CT, Abdomen

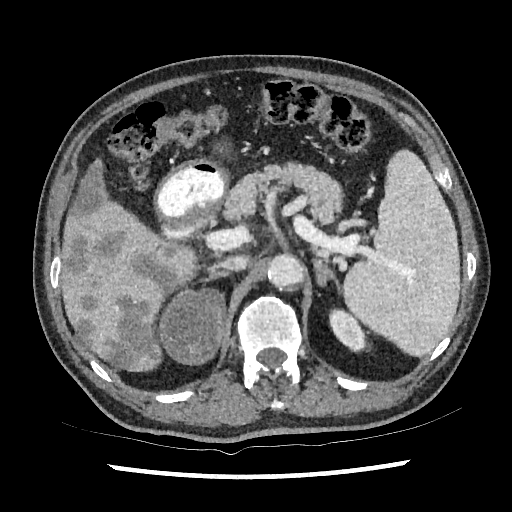

Kidney — box=[330, 310, 364, 350].
Focal liver lesion — box=[63, 229, 88, 277]; box=[154, 243, 182, 258]; box=[69, 160, 105, 222]; box=[80, 294, 100, 312]; box=[105, 295, 160, 367]; box=[131, 251, 180, 292]; box=[74, 319, 95, 346]; box=[90, 230, 128, 264].
Liver — box=[60, 192, 198, 366]; box=[126, 356, 158, 370].